FLAIR MR image.
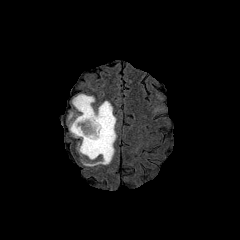
T1-weighted MR image.
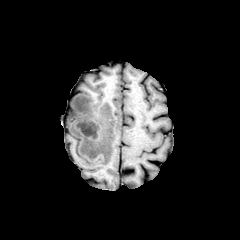
Post-contrast T1-weighted MR.
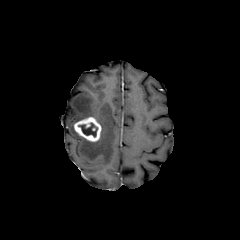
T2-weighted MR image.
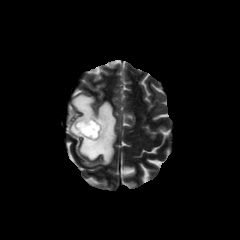
Head
enhancing tumor: (74, 117, 101, 141) | edema: (66, 94, 117, 166) | non-enhancing tumor core: (79, 123, 96, 136)